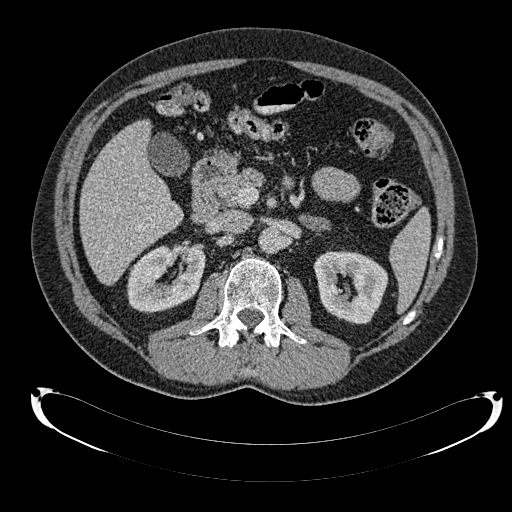 CT slice; Liver
<segmentation>
  <liver>[x1=80, y1=121, x2=182, y2=283]</liver>
  <kidney>[x1=314, y1=252, x2=387, y2=323], [x1=128, y1=246, x2=204, y2=311]</kidney>
</segmentation>